Slice 52/90; Field of view 500x500 mm; CT
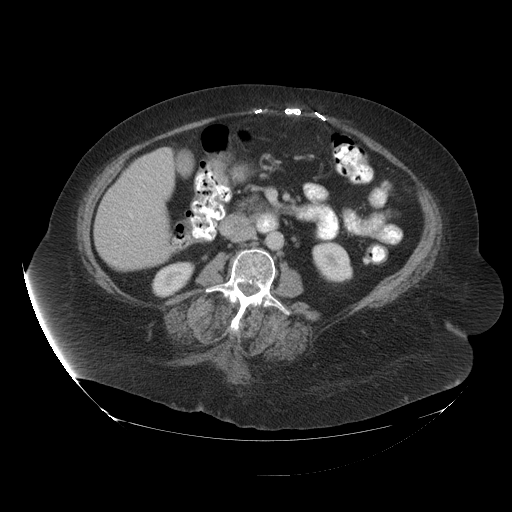
colon tumor: box(209, 160, 227, 184)